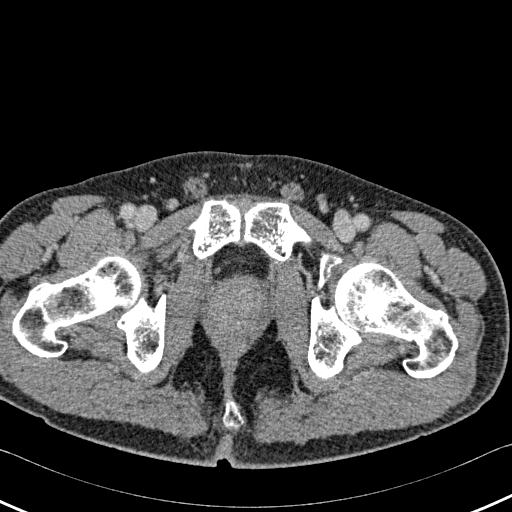

CT slice

bone: bbox=[5, 257, 165, 372]; bbox=[223, 400, 243, 429]; bbox=[189, 200, 309, 261]; bbox=[308, 255, 457, 378]